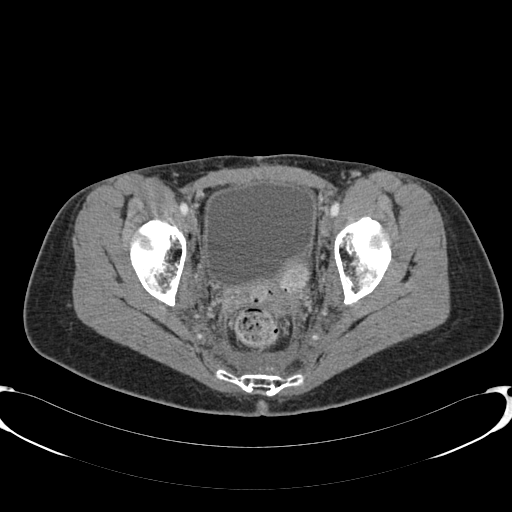 CT | Lower abdomen
The urinary bladder appears at (x1=207, y1=183, x2=312, y2=284).